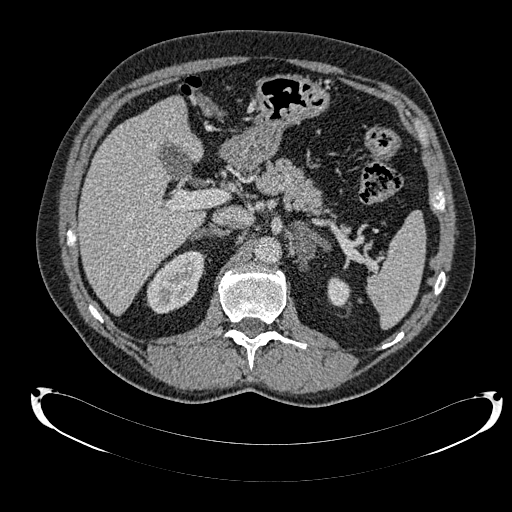
512x512, CT slice
Kidney = 147 251 203 312, 328 278 349 305.
Liver = 79 96 204 313.